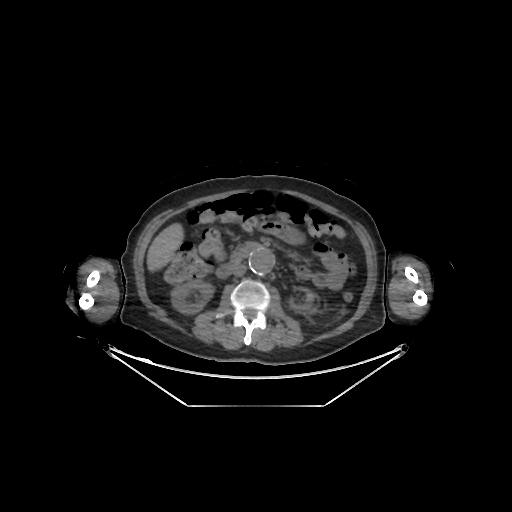
512x512 px; CT slice
* kidney: <bbox>171, 279, 213, 314</bbox>, <bbox>289, 287, 319, 315</bbox>
* liver: <bbox>148, 225, 182, 269</bbox>
* bone: <bbox>79, 270, 99, 309</bbox>, <bbox>231, 280, 268, 344</bbox>, <bbox>405, 266, 418, 283</bbox>, <bbox>413, 289, 427, 306</bbox>